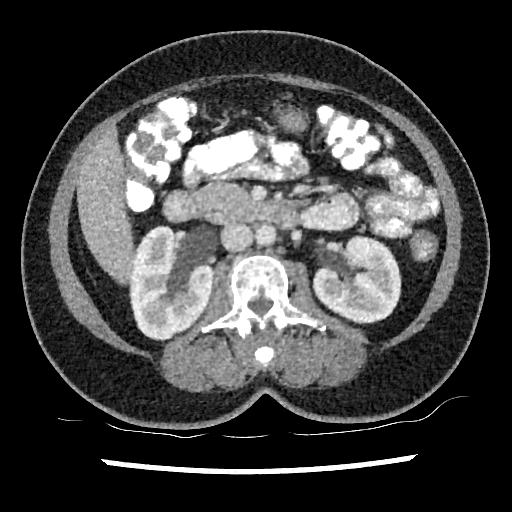

CT; Liver

Liver — [x1=78, y1=132, x2=133, y2=281].
Kidney — [x1=314, y1=237, x2=400, y2=321], [x1=131, y1=227, x2=212, y2=338].